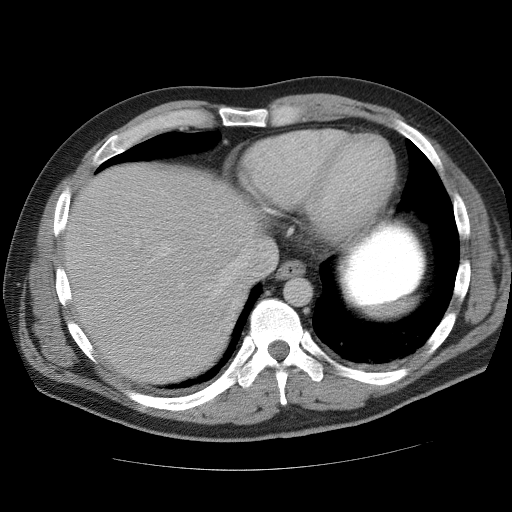

CT scan slice

The spleen is located at box(371, 299, 416, 317).